Computed tomography, Thorax 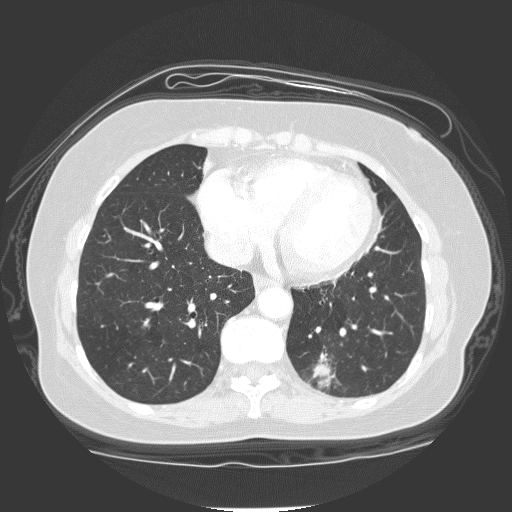

The lung tumor is bounded by region(313, 354, 336, 388).